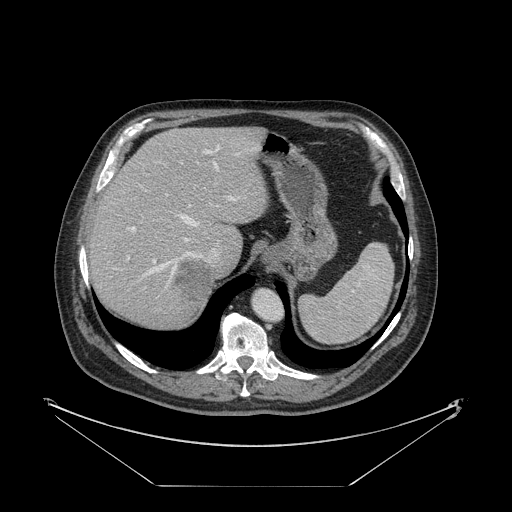 Liver, CT slice
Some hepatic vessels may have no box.
The liver tumor is located at 174,258,213,302. 9 hepatic vessel regions are located at 184,238,187,240; 153,259,154,261; 213,162,216,168; 127,256,128,258; 227,196,234,199; 203,150,213,153; 164,164,166,165; 126,227,135,231; 215,146,219,150.